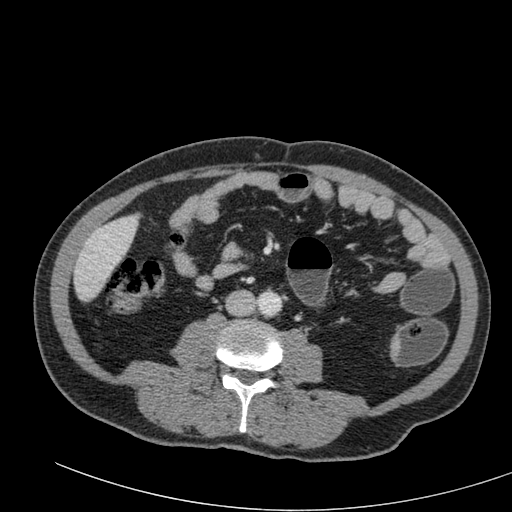

CT slice. Abdomen. 512x512. • liver: {"x1": 74, "y1": 216, "x2": 138, "y2": 300}